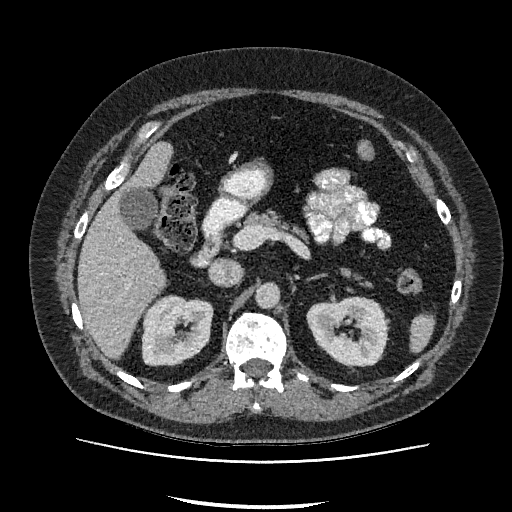
CT image
{
  "liver": [
    "box(78, 141, 171, 358)"
  ],
  "kidney": [
    "box(143, 297, 211, 364)",
    "box(308, 297, 386, 364)"
  ]
}